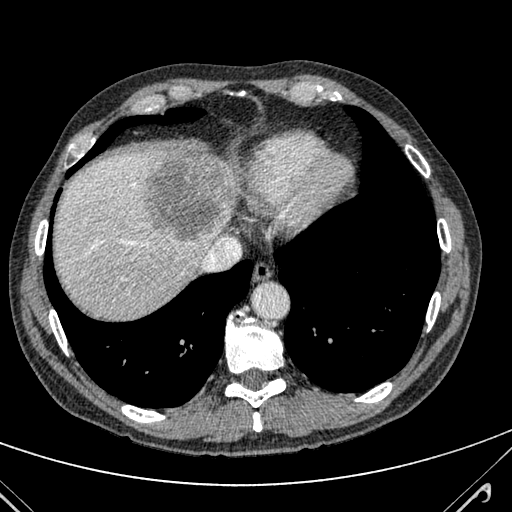

CT scan slice
Hepatic lesion at <bbox>143, 153, 234, 239</bbox>.
Liver at <bbox>54, 151, 237, 317</bbox>.